FLAIR MR image.
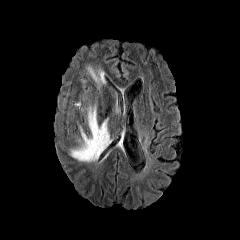
T1-weighted MR.
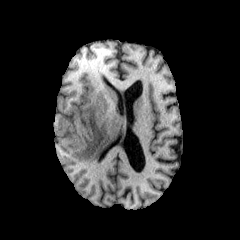
Post-contrast T1-weighted magnetic resonance.
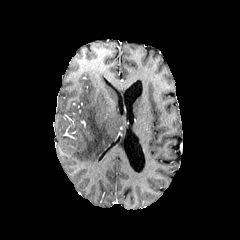
T2-weighted magnetic resonance.
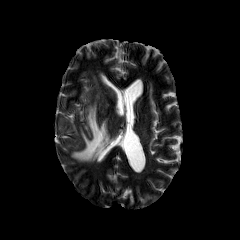
Brain.
edema: region(70, 103, 113, 162); region(88, 67, 105, 84)